CT scan slice | Abdomen

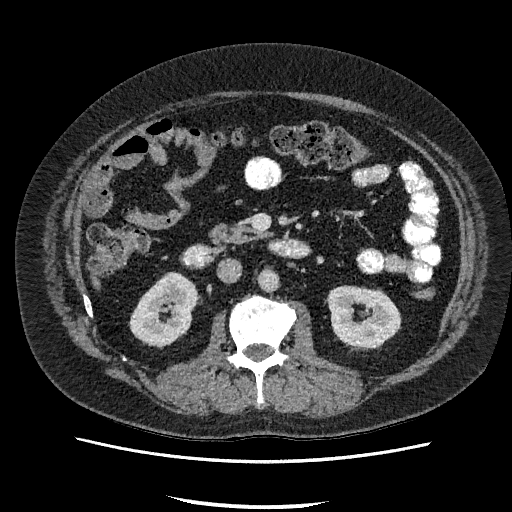 - kidney: (left=131, top=274, right=196, bottom=344), (left=329, top=287, right=399, bottom=346)